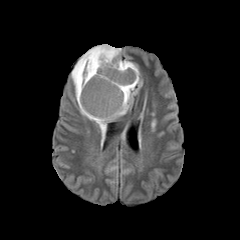
FLAIR MRI.
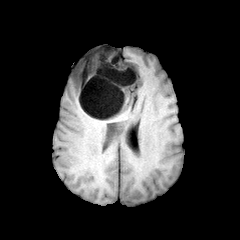
Same slice, T1-weighted MR image.
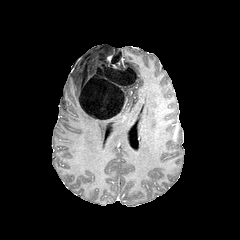
Post-contrast T1-weighted MR.
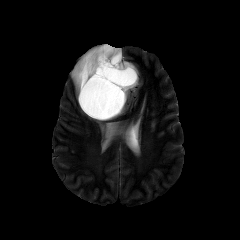
T2-weighted MRI.
Head
<segmentation>
  <edema>bbox=[78, 107, 117, 141]; bbox=[101, 44, 122, 52]; bbox=[70, 46, 99, 106]; bbox=[120, 59, 142, 115]</edema>
  <non-enhancing_tumor_core>bbox=[78, 46, 137, 119]</non-enhancing_tumor_core>
</segmentation>